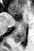
Image size 34x51; Magnetic resonance

Posterior hippocampus = {"x1": 13, "y1": 22, "x2": 25, "y2": 42}.